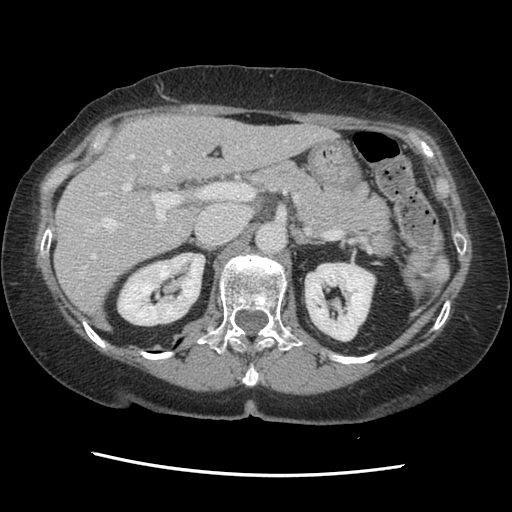

512x512; CT; Abdomen

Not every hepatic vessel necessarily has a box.
Hepatic vessel = (left=158, top=225, right=160, bottom=226), (left=151, top=193, right=180, bottom=220), (left=237, top=151, right=239, bottom=152), (left=251, top=145, right=252, bottom=147), (left=163, top=165, right=168, bottom=170), (left=82, top=266, right=85, bottom=271), (left=198, top=183, right=246, bottom=199), (left=167, top=150, right=170, bottom=153), (left=129, top=154, right=133, bottom=158), (left=101, top=192, right=108, bottom=194), (left=91, top=254, right=95, bottom=257), (left=94, top=217, right=115, bottom=231), (left=123, top=183, right=131, bottom=190), (left=132, top=233, right=133, bottom=235).